Brain
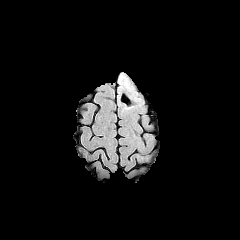
FLAIR MRI.
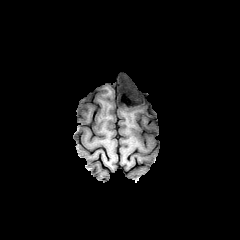
T1-weighted magnetic resonance.
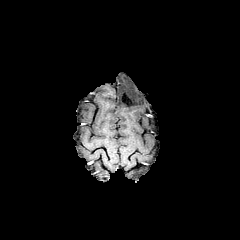
Same slice, post-contrast T1-weighted MR.
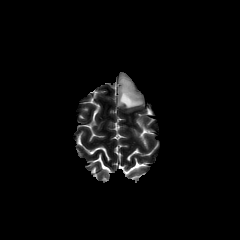
T2-weighted MR image.
Edema — [x1=118, y1=76, x2=143, y2=107].